Image size 512x512 | CT image

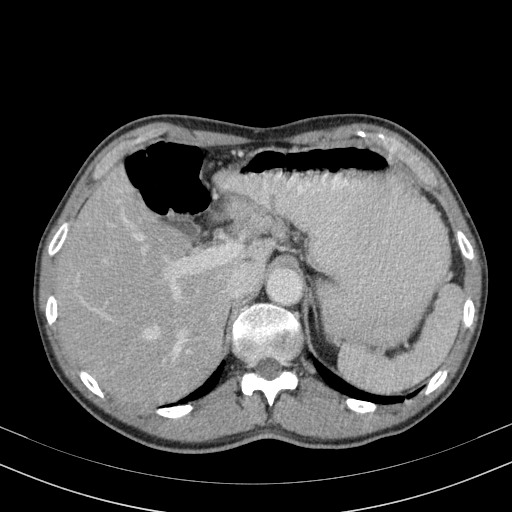

liver: <bbox>57, 168, 275, 406</bbox>